FLAIR magnetic resonance.
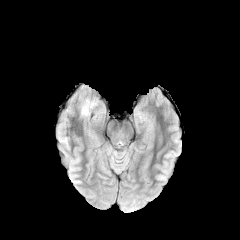
T1-weighted magnetic resonance.
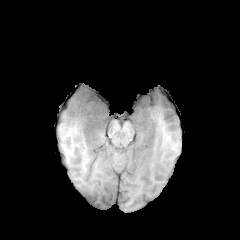
Post-contrast T1-weighted magnetic resonance.
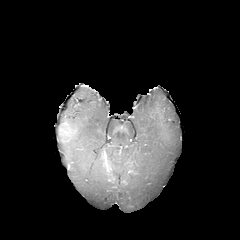
T2-weighted MRI.
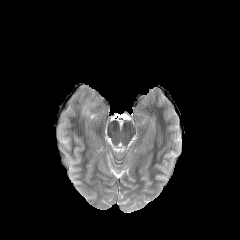
Brain | 240x240 px
{
  "edema": [
    "(81, 98, 97, 117)"
  ]
}